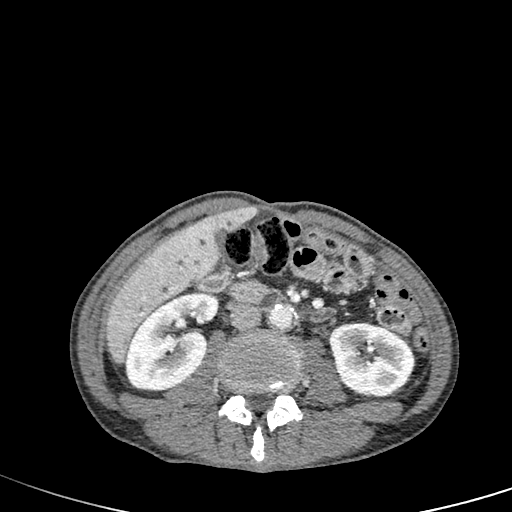
CT scan slice; 512x512

Annotated regions:
* liver: (left=106, top=213, right=224, bottom=364)
* kidney: (left=330, top=323, right=413, bottom=395), (left=126, top=293, right=217, bottom=389)
* focal liver lesion: (left=218, top=207, right=256, bottom=230)